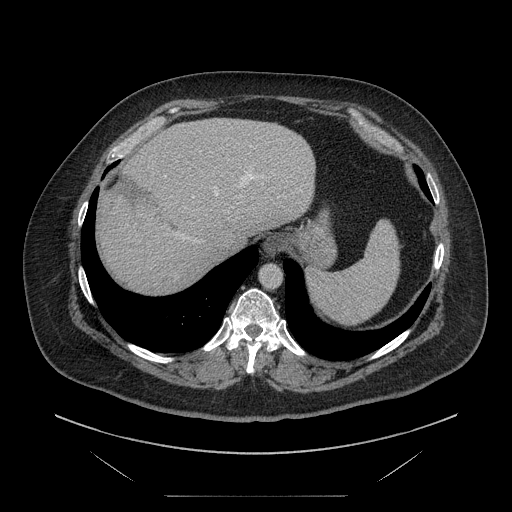 CT
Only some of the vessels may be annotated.
Hepatic vessel at [214,189,219,196], [236,164,263,186], [172,232,202,242].
Liver tumor at [112,174,155,215].